Slice 92 of 155. Field of view 240x240 mm. Head.
FLAIR MRI.
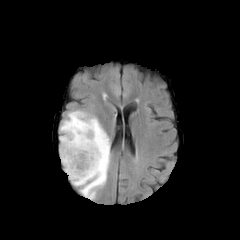
T1-weighted MRI.
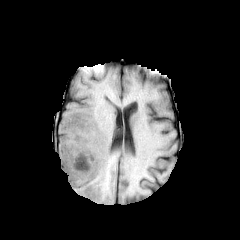
Post-contrast T1-weighted MR.
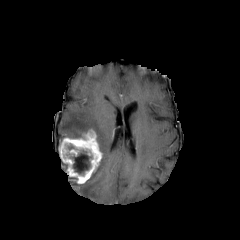
T2-weighted magnetic resonance.
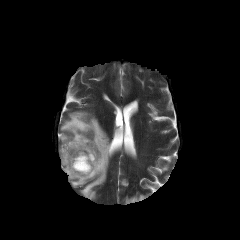
The enhancing tumor appears at (left=59, top=130, right=103, bottom=185). The non-enhancing tumor core is at (left=73, top=153, right=89, bottom=173). The edema appears at (left=60, top=111, right=110, bottom=199).